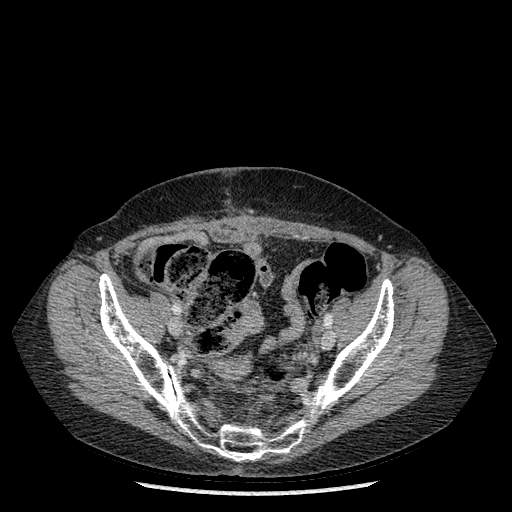

Image size 512x512. CT scan slice. The bone appears at (99, 273, 393, 461).